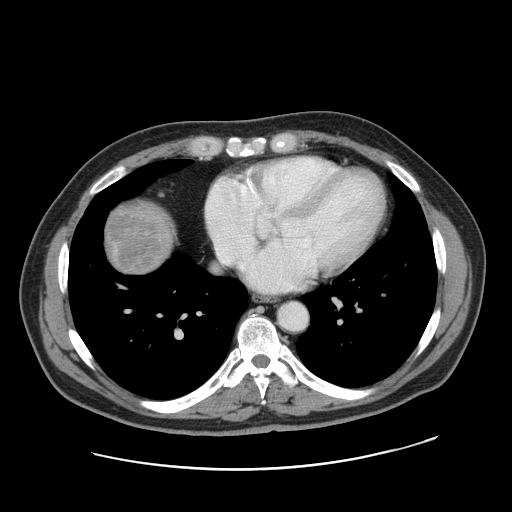 CT scan slice; Liver

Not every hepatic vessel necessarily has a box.
Liver tumor: bbox(108, 208, 163, 272).